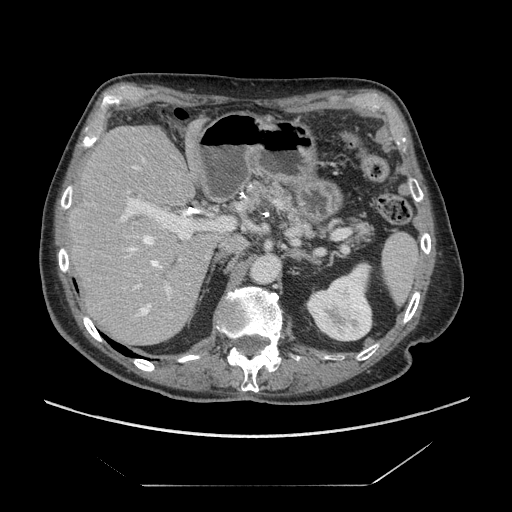 CT image, Image size 512x512, Abdomen
Findings:
- pancreas: [224, 178, 380, 246]